Image width 240 mm, 240x240, Head
FLAIR MR.
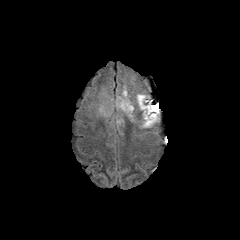
T1-weighted MR image.
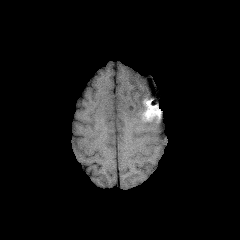
Post-contrast T1-weighted MR image.
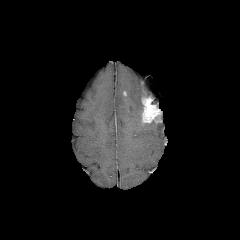
T2-weighted MR.
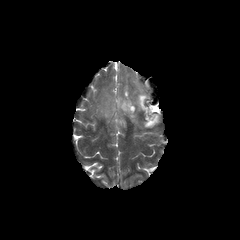
Edema: [96,84,147,128], [140,117,157,131].
Enhancing tumor: [142,96,159,123].